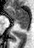

MRI; 34x48 px; Hippocampus

Posterior hippocampus: x1=16 y1=22 x2=28 y2=29.
Anterior hippocampus: x1=8 y1=7 x2=28 y2=21.